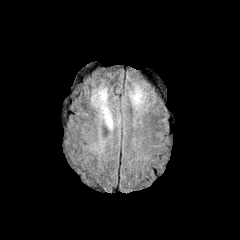
FLAIR MR.
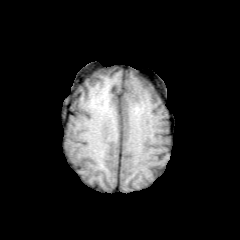
Same slice, T1-weighted magnetic resonance.
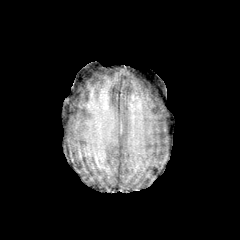
Post-contrast T1-weighted MR.
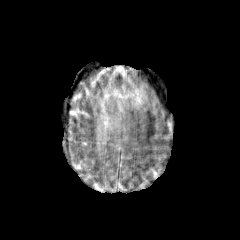
T2-weighted MR image of the same slice.
Brain
edema:
  - 98 89 112 129
  - 128 87 143 105